Image size 240x240. Head.
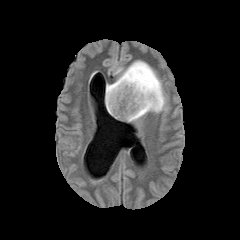
FLAIR MR image.
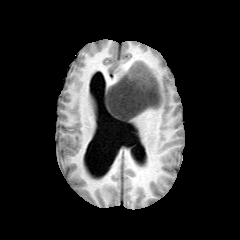
T1-weighted magnetic resonance.
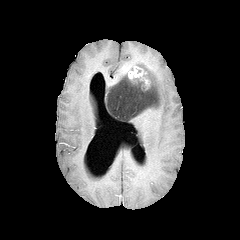
Post-contrast T1-weighted MR image.
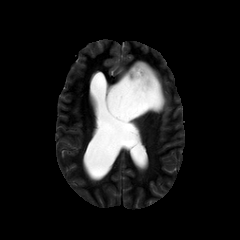
T2-weighted MR image.
The enhancing tumor lies within 123 63 151 90. The edema is located at 105 59 168 123. The non-enhancing tumor core is at 105 72 161 122.